FLAIR magnetic resonance.
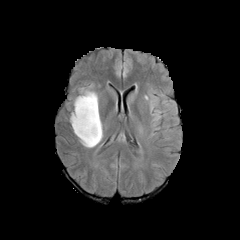
T1-weighted MR image.
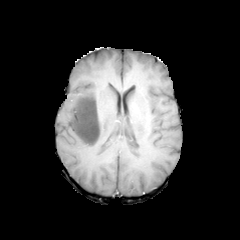
Post-contrast T1-weighted MR.
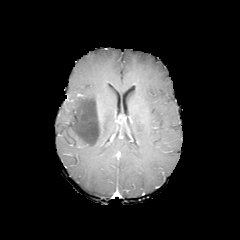
T2-weighted MR image.
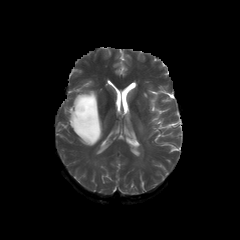
Head
Annotated regions:
• non-enhancing tumor core: box=[72, 94, 99, 141]
• edema: box=[68, 108, 105, 149]; box=[146, 94, 163, 131]; box=[71, 96, 79, 109]; box=[79, 88, 98, 110]